Head.
FLAIR MR.
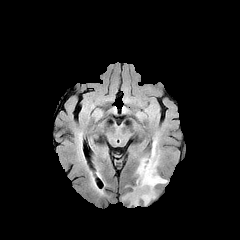
T1-weighted MR image.
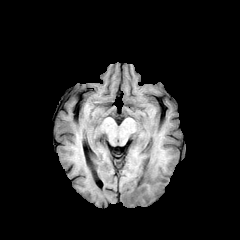
Post-contrast T1-weighted MR image.
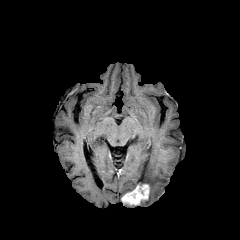
T2-weighted magnetic resonance.
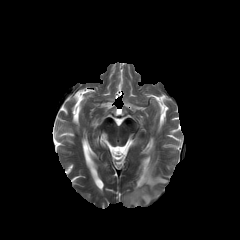
Findings:
• edema: <bbox>136, 139, 167, 204</bbox>
• enhancing tumor: <bbox>121, 183, 149, 205</bbox>